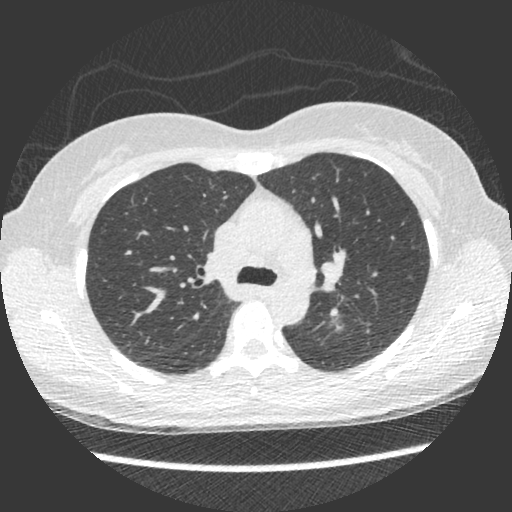

CT; 512x512; Lung

Lung tumor = 327 307 344 335.